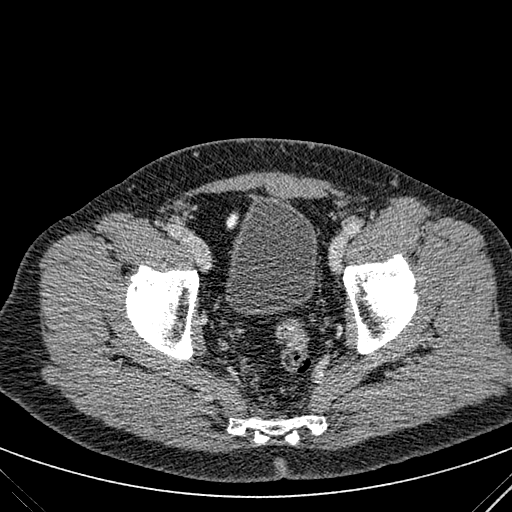 512x512, CT scan slice
The urinary bladder lies within {"x1": 223, "y1": 197, "x2": 320, "y2": 316}.